Slice 68/134, CT 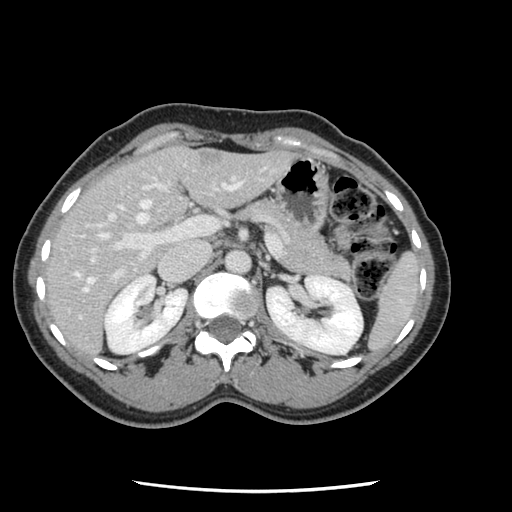 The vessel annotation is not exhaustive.
11 hepatic vessel regions are located at (114,270,121,275), (152,182,164,188), (83,277,92,290), (99,233,107,238), (136,199,149,222), (143,186,149,187), (117,216,216,253), (109,214,114,219), (222,177,238,189), (74,272,79,275), (91,257,93,260). The liver tumor is bounded by (199,155,221,164).